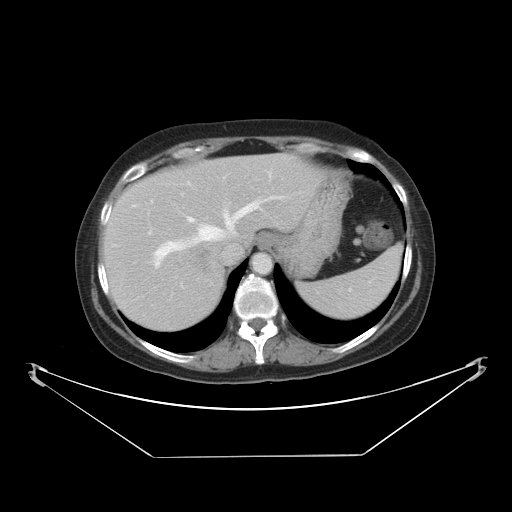 CT image, Liver
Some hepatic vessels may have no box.
<segmentation>
  <liver_tumor>x1=190, y1=250, x2=206, y2=266</liver_tumor>
  <hepatic_vessel>x1=155, y1=241, x2=185, y2=267; x1=266, y1=196, x2=278, y2=199; x1=149, y1=232, x2=151, y2=234; x1=224, y1=202, x2=260, y2=228; x1=195, y1=225, x2=222, y2=241; x1=188, y1=217, x2=193, y2=221</hepatic_vessel>
</segmentation>